FLAIR MR.
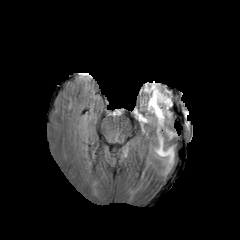
T1-weighted MR image.
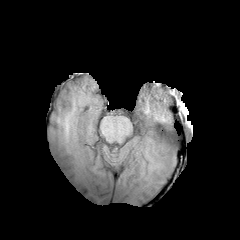
Post-contrast T1-weighted MRI.
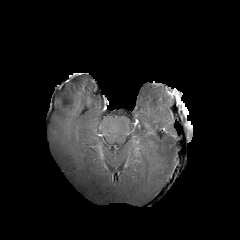
T2-weighted MR.
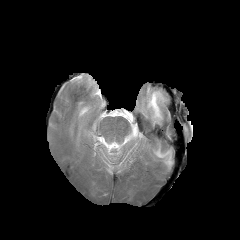
240x240
2 edema regions are bounded by box=[152, 136, 174, 173]; box=[135, 84, 171, 125].